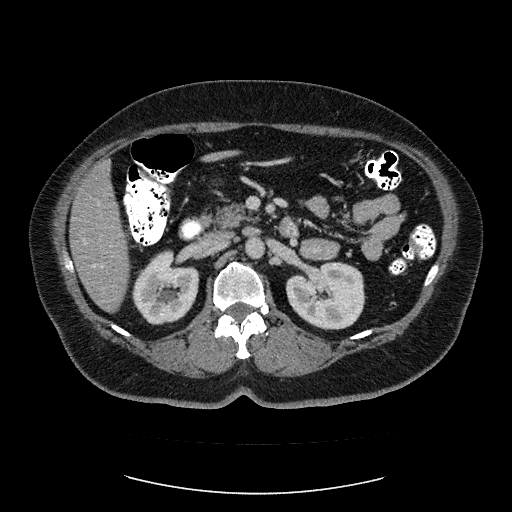
CT
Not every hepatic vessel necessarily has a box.
4 hepatic vessel regions are located at box(84, 239, 86, 244); box(93, 264, 95, 266); box(98, 202, 99, 203); box(97, 264, 103, 267).